CT | Field of view 480x480 mm
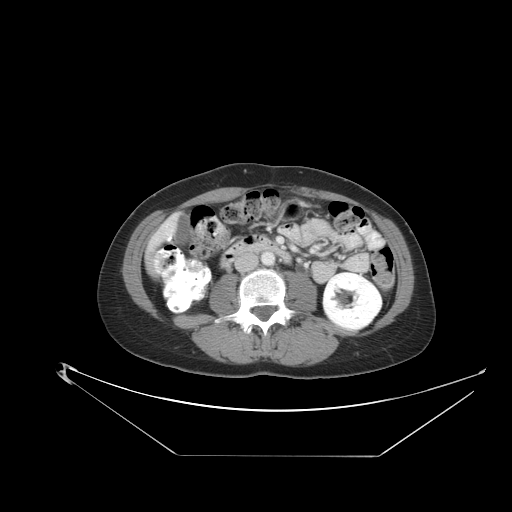

Pancreas = (246,241,265,253).